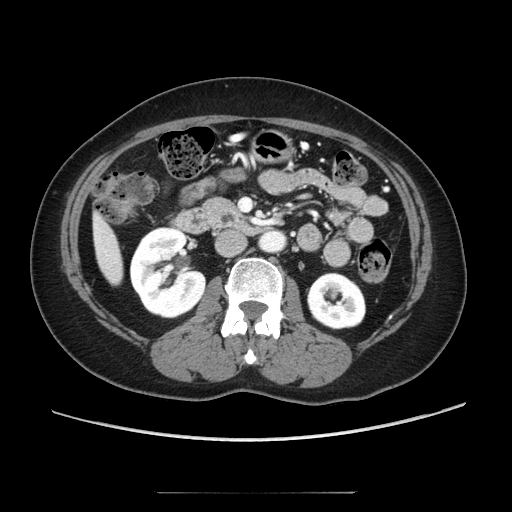 Abdomen; CT; Image size 512x512

Pancreas — x1=205, y1=199, x2=243, y2=227.